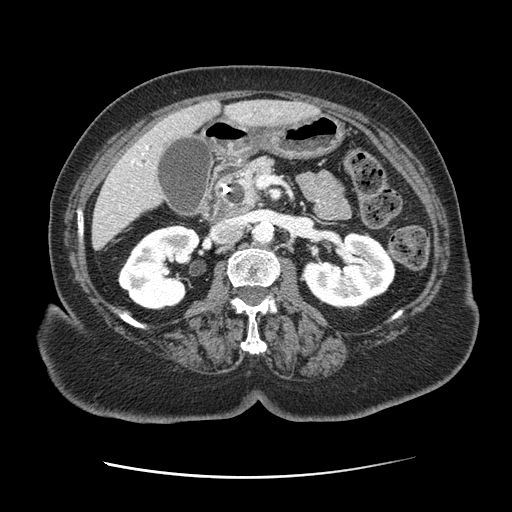 CT slice
pancreas: region(216, 156, 277, 207)